Slice 107/588 | Pelvis | CT slice 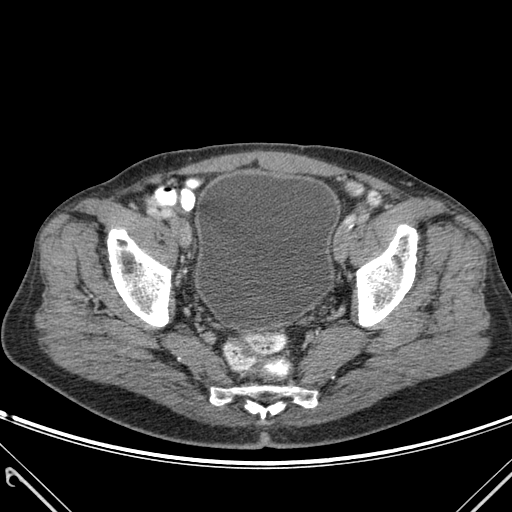 Urinary bladder — bbox(197, 174, 337, 323).
Bone — bbox(245, 400, 284, 419); bbox(210, 386, 316, 407); bbox(107, 229, 170, 326); bbox(357, 225, 417, 326).